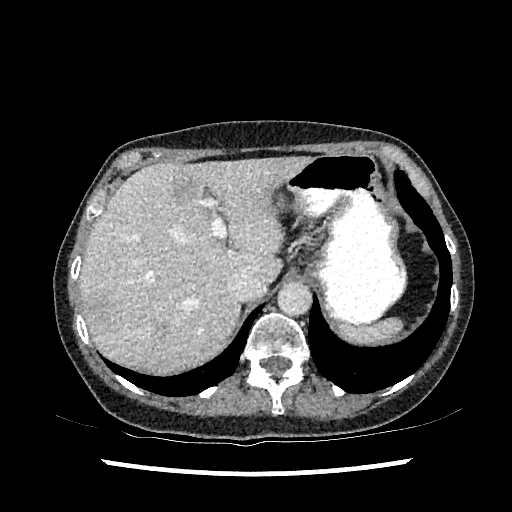
CT scan slice | Image size 512x512
Focal liver lesion — box(173, 177, 197, 202); box(83, 292, 113, 322); box(156, 323, 167, 332).
Liver — box(80, 157, 311, 371).